Brain | 240x240
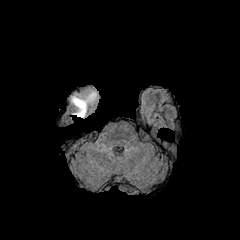
FLAIR MRI.
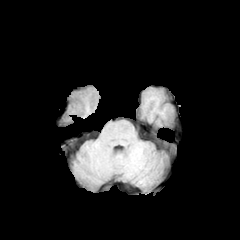
T1-weighted MRI of the same slice.
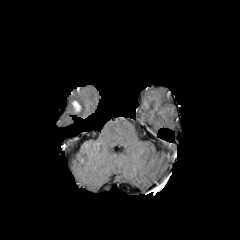
Post-contrast T1-weighted MRI.
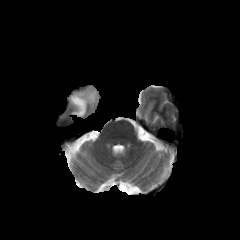
T2-weighted MR of the same slice.
Edema at bbox=[70, 89, 98, 117].
Enhancing tumor at bbox=[72, 100, 81, 113].